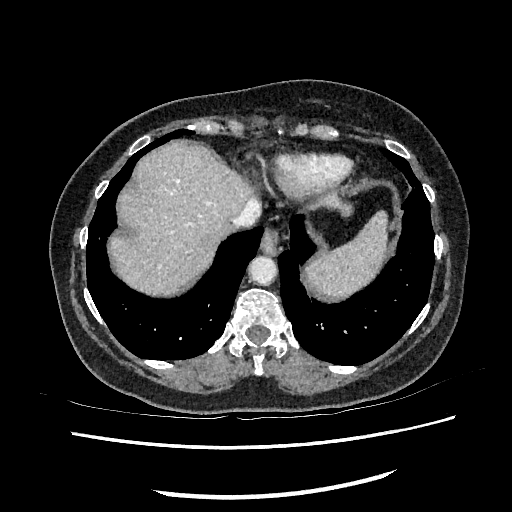
CT

* liver: rect(321, 193, 351, 214); rect(109, 142, 250, 292)